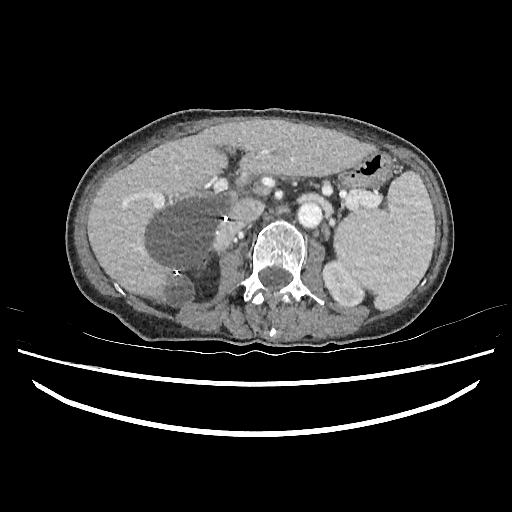

CT image, Liver
Focal liver lesion: bounding box left=166, top=274, right=194, bottom=303; left=145, top=197, right=225, bottom=271.
Liver: bounding box left=88, top=120, right=374, bottom=306; left=213, top=216, right=223, bottom=238.
Kidney: bounding box left=323, top=262, right=365, bottom=306.